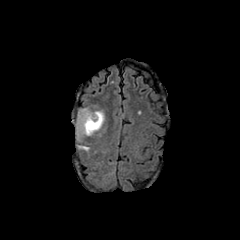
FLAIR magnetic resonance.
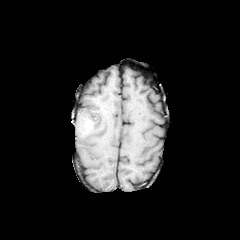
T1-weighted MRI of the same slice.
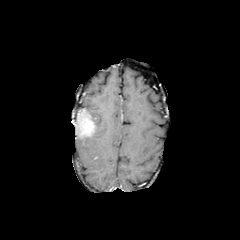
Post-contrast T1-weighted magnetic resonance of the same slice.
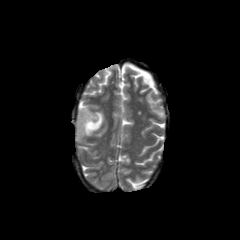
Same slice, T2-weighted magnetic resonance.
Head, Image size 240x240
The enhancing tumor appears at (76, 108, 96, 138). The edema is located at (85, 108, 104, 135).